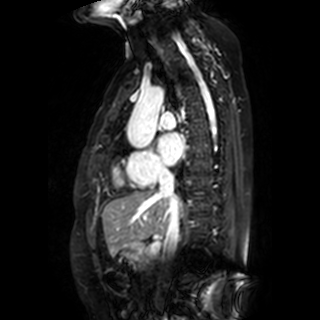 MRI slice
Annotated regions:
- left atrium: 158:132:182:165